Slice 334/687. 512x512 px. Computed tomography. Lower abdomen.

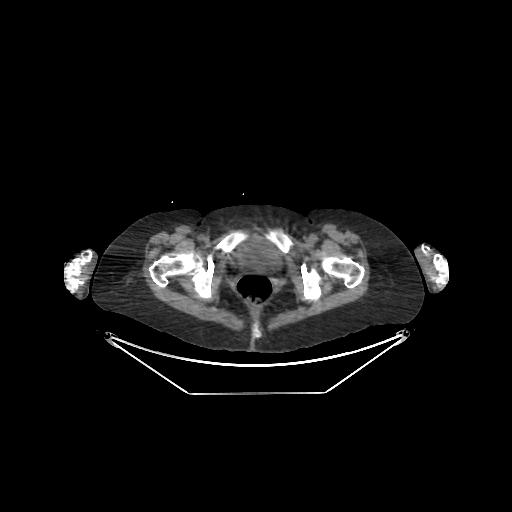

urinary bladder: 228,236,281,270; 230,264,244,268